Computed tomography. Image width 432 mm. Image size 512x512. Slice index 100.
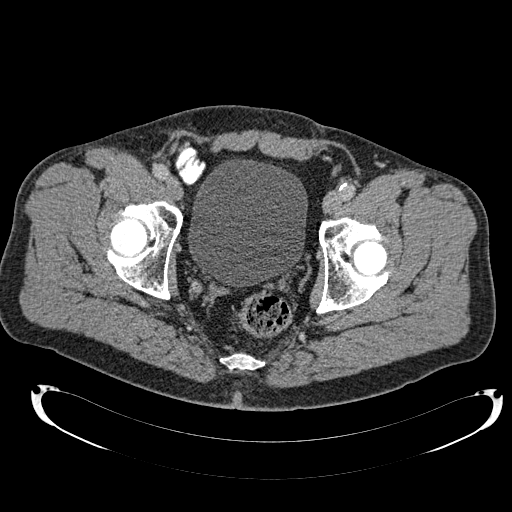
{"urinary_bladder": [{"x1": 188, "y1": 159, "x2": 307, "y2": 286}]}